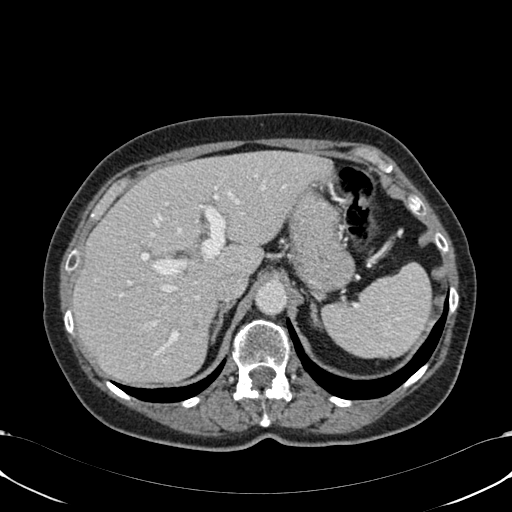
CT slice
{
  "liver": [
    "bbox(73, 152, 333, 383)"
  ]
}